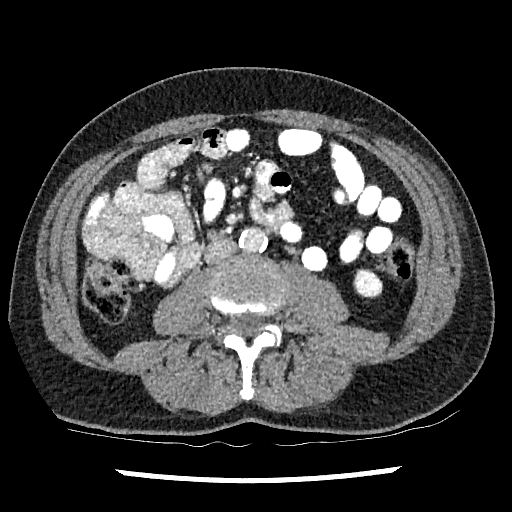

CT. Abdomen. kidney: 356,271,380,295